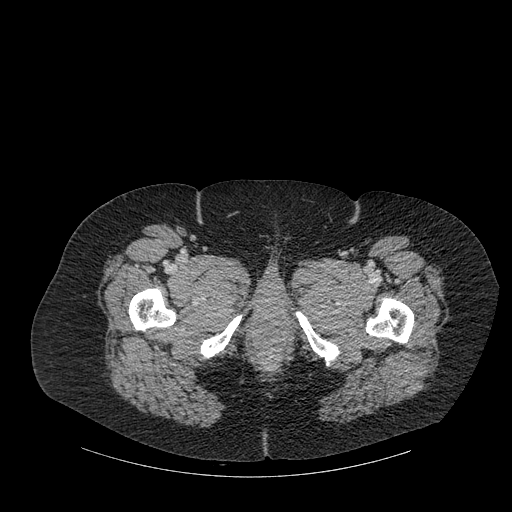 Computed tomography

Bone = region(366, 298, 413, 342); region(296, 311, 339, 365); region(129, 288, 175, 330); region(201, 315, 241, 357).